512x512. Liver. CT image. Slice 34/48. 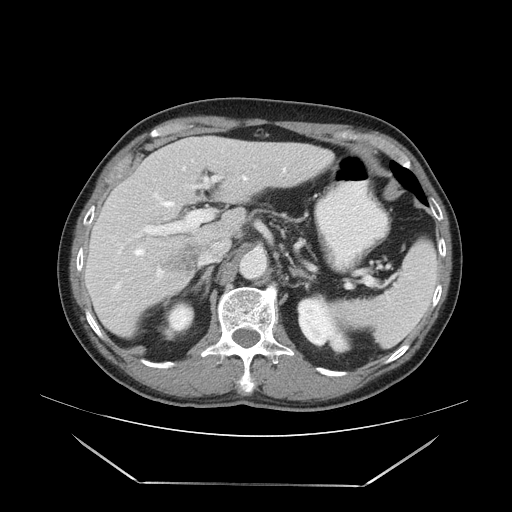 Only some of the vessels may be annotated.
The liver tumor is at [152, 237, 205, 275]. 5 hepatic vessel regions appear at [240, 175, 246, 178], [199, 254, 212, 264], [145, 226, 163, 231], [253, 165, 255, 167], [216, 176, 223, 178].